240x240 px, Head
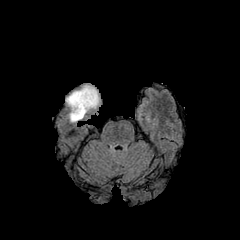
FLAIR magnetic resonance.
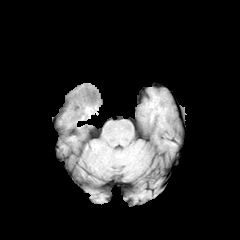
Same slice, T1-weighted magnetic resonance.
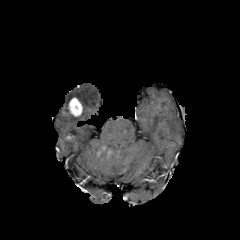
Post-contrast T1-weighted MRI.
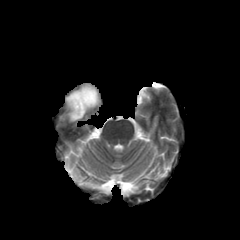
T2-weighted magnetic resonance of the same slice.
Enhancing tumor: bounding box {"x1": 68, "y1": 98, "x2": 82, "y2": 116}.
Edema: bounding box {"x1": 65, "y1": 84, "x2": 100, "y2": 122}.